CT. Slice 35/117. Image width 460 mm. Abdomen. 512x512.
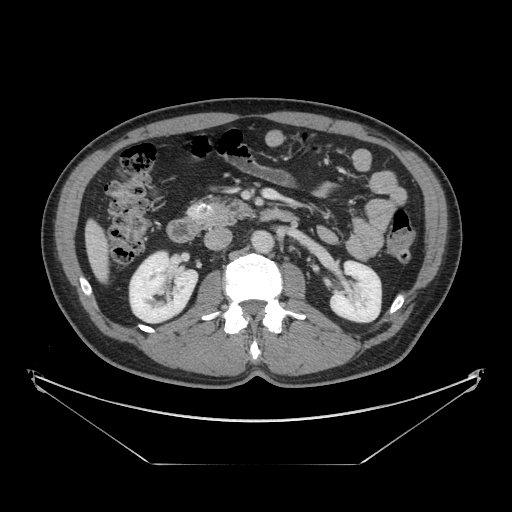

{
  "pancreatic_tumor": [
    "box=[188, 203, 211, 219]"
  ],
  "pancreas": [
    "box=[186, 195, 253, 230]"
  ]
}